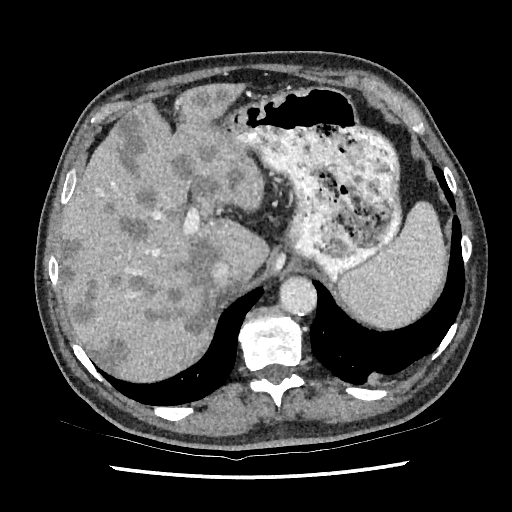 CT slice | Liver
Segmented structures:
• liver: <bbox>59, 84, 268, 382</bbox>
• hepatic lesion: <bbox>109, 274, 123, 285</bbox>, <bbox>127, 276, 157, 294</bbox>, <bbox>144, 233, 226, 335</bbox>, <bbox>191, 89, 232, 110</bbox>, <bbox>68, 275, 100, 324</bbox>, <bbox>59, 238, 83, 282</bbox>, <bbox>197, 145, 220, 161</bbox>, <bbox>171, 154, 220, 200</bbox>, <bbox>137, 186, 156, 209</bbox>, <bbox>89, 338, 132, 372</bbox>, <bbox>105, 201, 115, 214</bbox>, <bbox>227, 157, 246, 192</bbox>, <bbox>115, 115, 147, 176</bbox>, <bbox>117, 216, 150, 241</bbox>